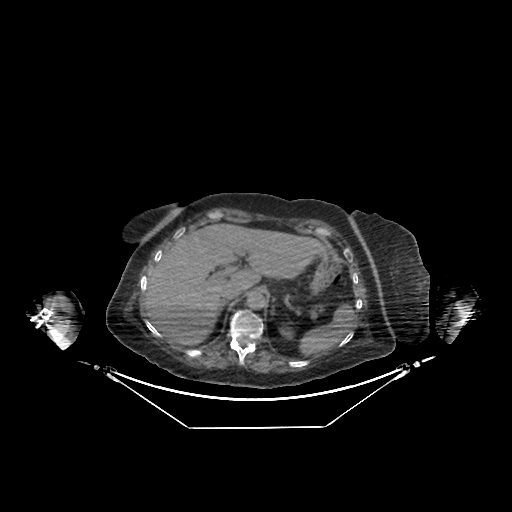
Abdomen | CT scan slice

{
  "kidney": [
    "278:322:295:338"
  ],
  "liver": [
    "142:222:323:347"
  ]
}